FLAIR MR image.
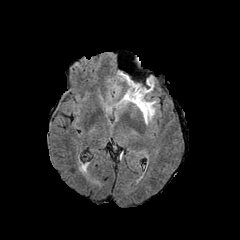
T1-weighted MRI.
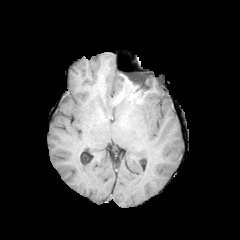
Post-contrast T1-weighted magnetic resonance.
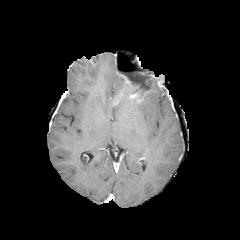
T2-weighted MRI.
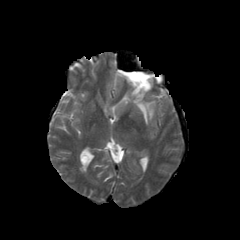
Head | 240x240 px
The non-enhancing tumor core is bounded by box(132, 80, 147, 95). The edema is at box(115, 72, 155, 124).